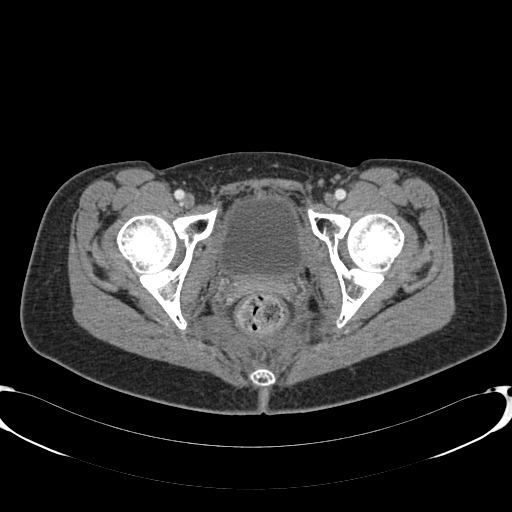 Computed tomography, Pelvis
Urinary bladder = (x1=218, y1=198, x2=302, y2=275).